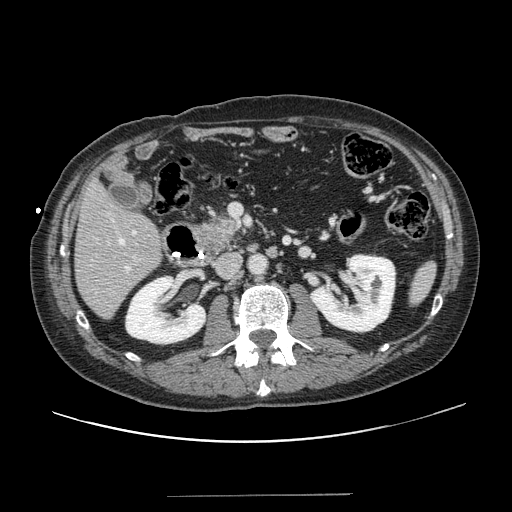
Computed tomography.

Segmented structures:
* pancreas: {"x1": 193, "y1": 215, "x2": 243, "y2": 256}
* pancreatic tumor: {"x1": 200, "y1": 225, "x2": 225, "y2": 247}